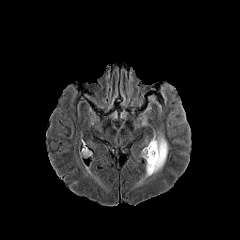
FLAIR MRI.
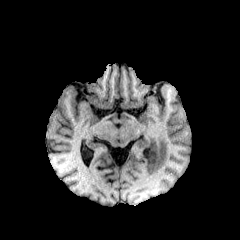
T1-weighted MR image of the same slice.
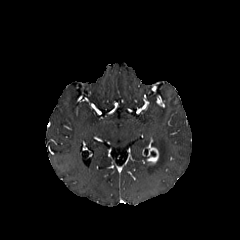
Post-contrast T1-weighted MR image.
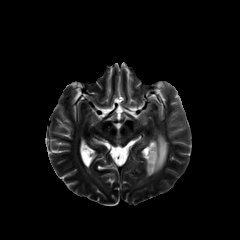
T2-weighted magnetic resonance.
<segmentation>
  <non-enhancing_tumor_core>146, 151, 156, 165</non-enhancing_tumor_core>
  <edema>146, 133, 167, 177</edema>
  <enhancing_tumor>148, 148, 157, 162</enhancing_tumor>
</segmentation>